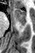
Medial temporal lobe; MRI slice
Posterior hippocampus = rect(21, 24, 24, 25).
Anterior hippocampus = rect(14, 8, 25, 23).